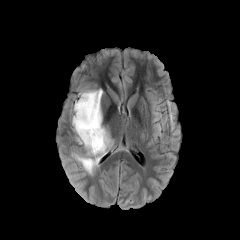
FLAIR MR image.
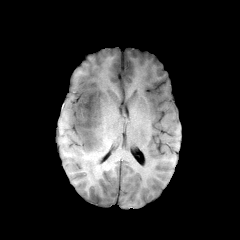
Same slice, T1-weighted MRI.
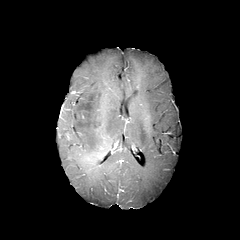
Same slice, post-contrast T1-weighted MR.
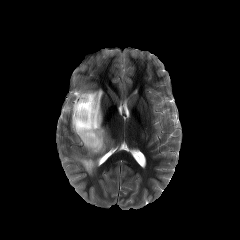
T2-weighted magnetic resonance of the same slice.
{"non-enhancing_tumor_core": ["box(82, 104, 92, 126)"], "edema": ["box(71, 88, 110, 174)"]}